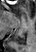
36x52; MRI slice
The posterior hippocampus is at bbox(13, 34, 24, 44).